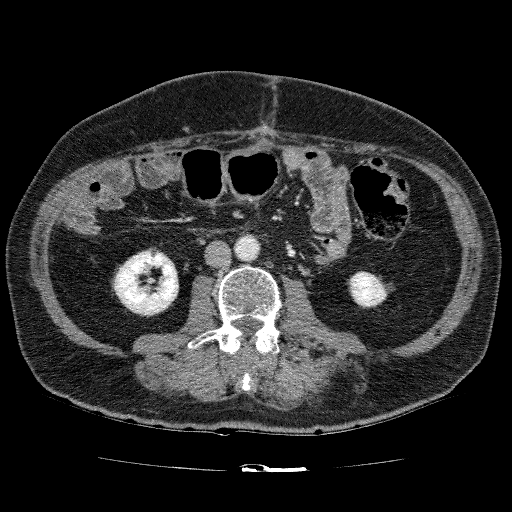

Abdomen. 512x512. CT.
{
  "kidney": [
    "x1=350, y1=271, x2=386, y2=306",
    "x1=114, y1=250, x2=178, y2=315"
  ]
}